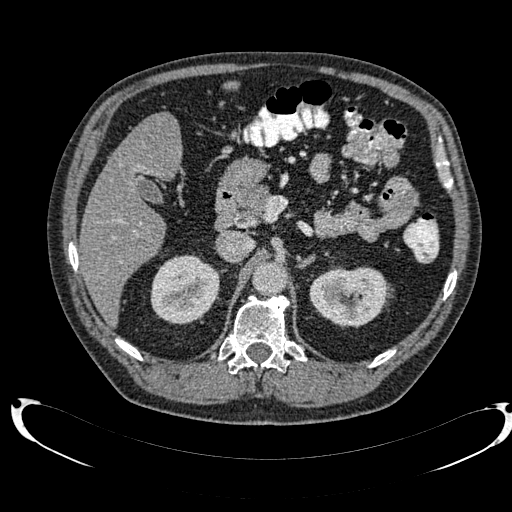 CT slice. Abdomen.
Kidney — bbox(151, 255, 219, 323); bbox(310, 267, 388, 326).
Hepatic lesion — bbox(151, 114, 178, 137).
Liver — bbox(80, 114, 182, 326); bbox(223, 82, 238, 89).